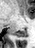

MR; Medial temporal lobe
The posterior hippocampus is bounded by 15:29:26:37.